Slice 98 of 148, CT scan slice, Image width 398 mm, 512x512
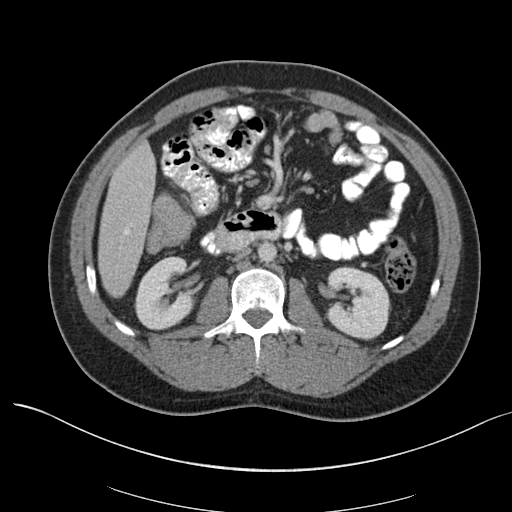

Findings:
- colon tumor: l=153, t=195, r=194, b=239